Field of view 36 mm wide, 1.00 mm slice spacing; MRI slice; Slice index 24; 36x52 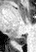
posterior hippocampus: {"x1": 14, "y1": 34, "x2": 26, "y2": 45}